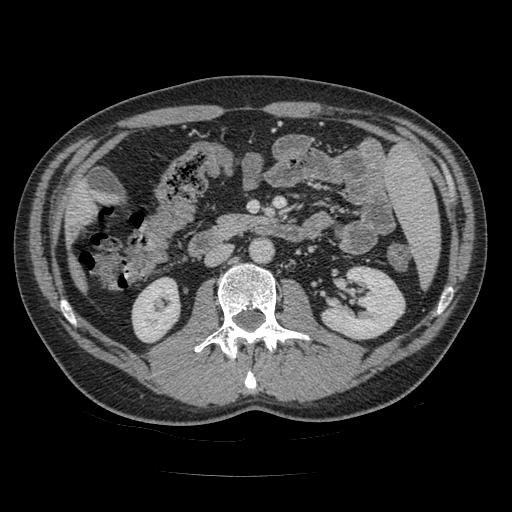
CT scan slice, Abdomen
2 pancreas regions are located at (x1=261, y1=239, x2=291, y2=270), (x1=218, y1=215, x2=264, y2=234).